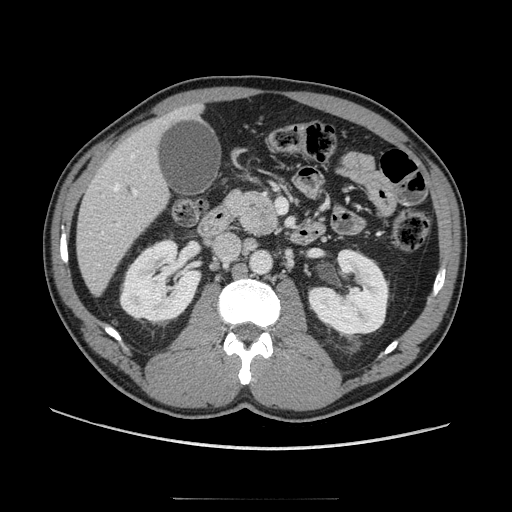

512x512 px | Computed tomography
The pancreas is located at 223 190 279 237. The pancreatic tumor lies within 246 198 274 218.